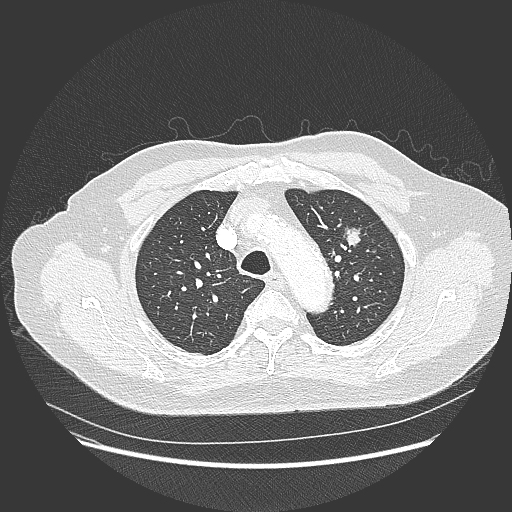
Computed tomography, Thorax, Image size 512x512
2 lung tumor regions are located at (x1=327, y1=248, x2=336, y2=258), (x1=343, y1=225, x2=364, y2=248).